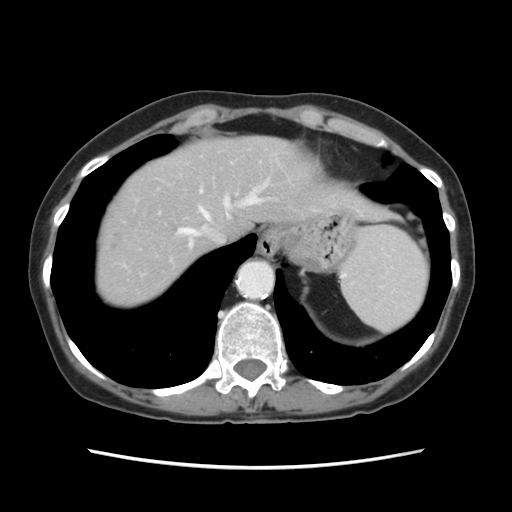 CT.

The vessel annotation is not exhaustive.
Hepatic vessel = x1=224, y1=199, x2=228, y2=207; x1=200, y1=210, x2=208, y2=217; x1=180, y1=229, x2=197, y2=235; x1=200, y1=190, x2=201, y2=192; x1=242, y1=191, x2=259, y2=204.
Liver tumor = x1=113, y1=234, x2=121, y2=244.